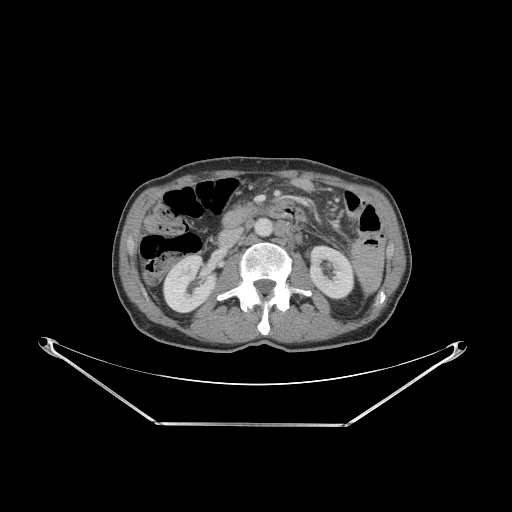

Abdomen. CT slice. Image size 512x512. 3 kidney regions are bounded by rect(310, 246, 352, 297); rect(164, 256, 215, 311); rect(201, 263, 214, 275). The bone appears at rect(218, 243, 310, 334).